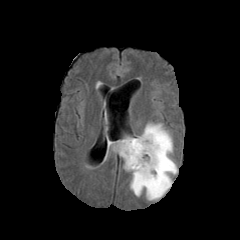
FLAIR MRI.
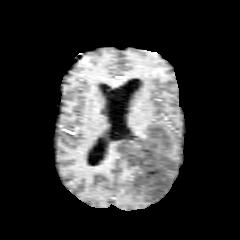
Same slice, T1-weighted MRI.
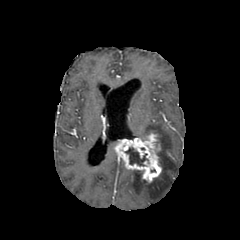
Post-contrast T1-weighted MR image of the same slice.
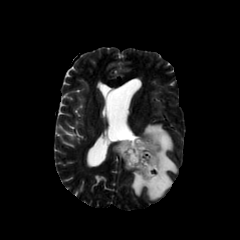
Same slice, T2-weighted magnetic resonance.
Brain. 240x240 px.
enhancing tumor: left=115, top=129, right=162, bottom=182 | edema: left=124, top=122, right=177, bottom=201 | non-enhancing tumor core: left=137, top=171, right=162, bottom=184; left=126, top=148, right=146, bottom=165